CT | Slice 61/102

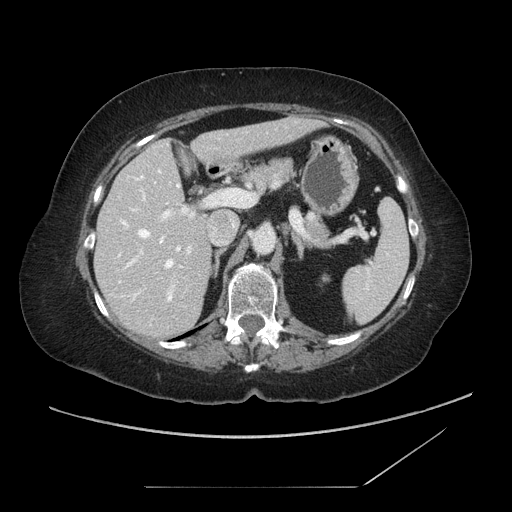
* pancreas: box=[238, 157, 297, 194]; box=[304, 206, 332, 246]